Slice 68/155 | Image width 240 mm | 240x240 px
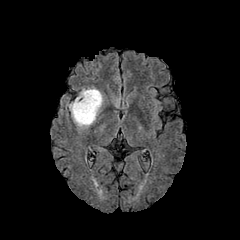
FLAIR magnetic resonance.
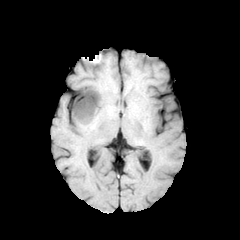
T1-weighted magnetic resonance.
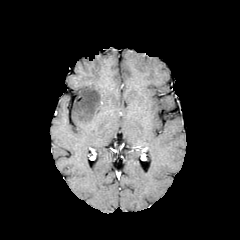
Post-contrast T1-weighted MRI.
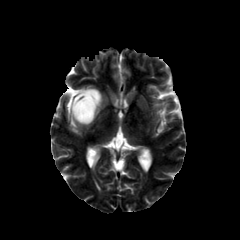
T2-weighted magnetic resonance.
Findings:
• edema: x1=69 y1=87 x2=102 y2=126